Brain; 240x240
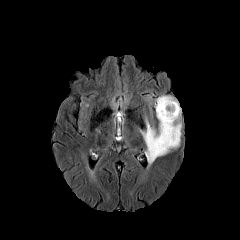
FLAIR MR image.
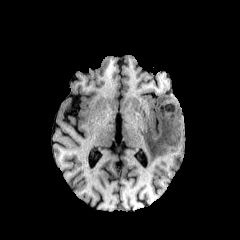
T1-weighted MR.
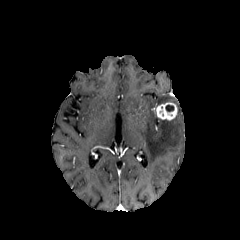
Same slice, post-contrast T1-weighted MR.
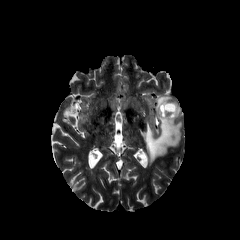
T2-weighted MR.
2 edema regions appear at bbox=[140, 106, 182, 166]; bbox=[157, 95, 175, 104]. The enhancing tumor lies within bbox=[157, 102, 177, 120]. The non-enhancing tumor core is at bbox=[165, 105, 174, 112].